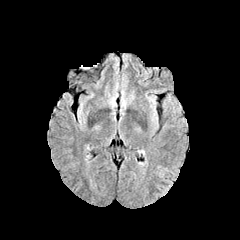
FLAIR MR image.
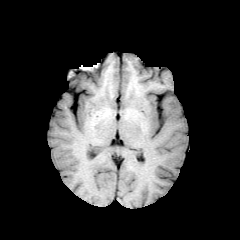
T1-weighted magnetic resonance of the same slice.
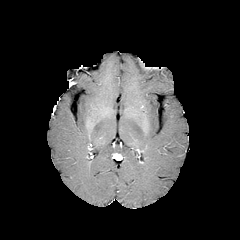
Post-contrast T1-weighted magnetic resonance.
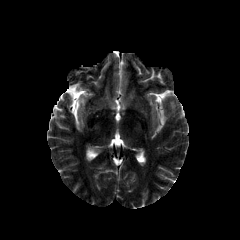
T2-weighted MRI.
Image size 240x240
The edema is at bbox=[149, 98, 157, 124].